FLAIR MR.
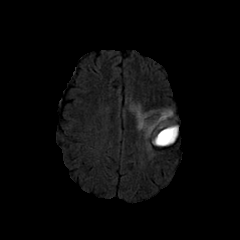
T1-weighted magnetic resonance.
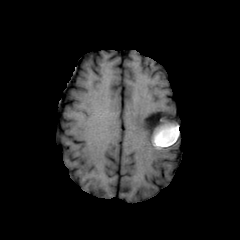
Post-contrast T1-weighted MRI.
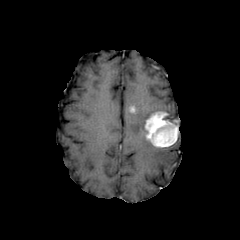
T2-weighted magnetic resonance.
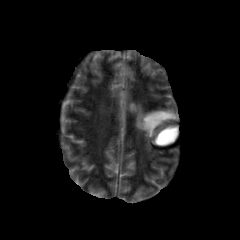
Image size 240x240
Non-enhancing tumor core at (x1=164, y1=112, x2=177, y2=126).
Enhancing tumor at (x1=144, y1=111, x2=177, y2=145).
Edema at (x1=127, y1=98, x2=157, y2=158), (x1=158, y1=107, x2=175, y2=115).